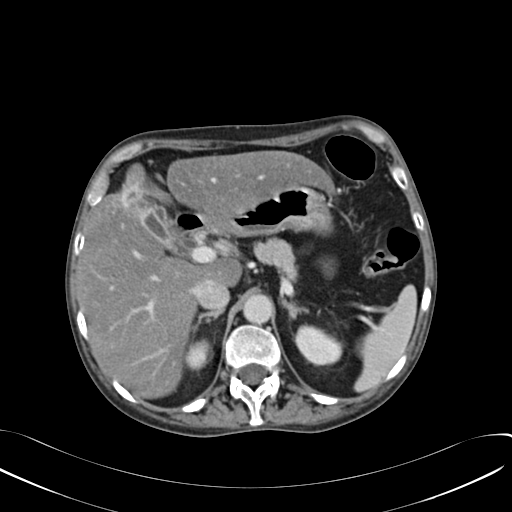

Liver, CT scan slice

{"liver": ["167:150:330:213", "80:165:241:397"], "kidney": ["192:353:203:361", "297:329:338:363"], "focal_liver_lesion": ["121:185:143:206"]}